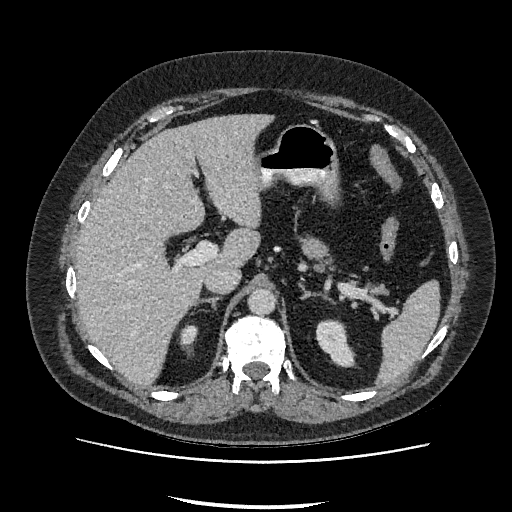

Computed tomography, Liver

{"liver": ["box=[76, 115, 273, 384]"], "kidney": ["box=[317, 322, 352, 365]", "box=[183, 327, 195, 342]"]}